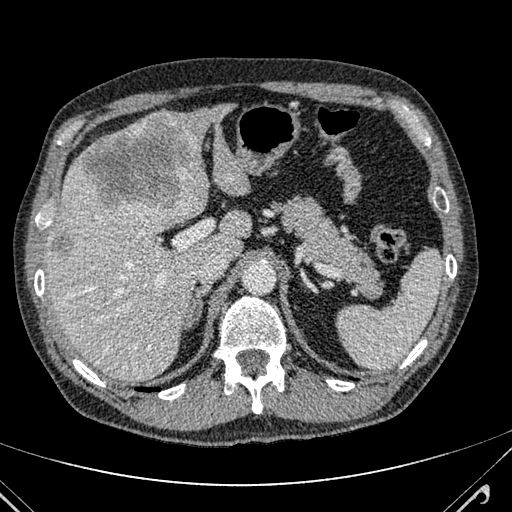

Liver, CT image, 512x512
Focal liver lesion — x1=80 y1=115 x2=206 y2=212, x1=52 y1=234 x2=72 y2=255.
Liver — x1=154 y1=103 x2=236 y2=157, x1=106 y1=119 x2=146 y2=138, x1=214 y1=124 x2=248 y2=194, x1=47 y1=158 x2=250 y2=380.